CT scan slice | Abdomen | Slice index 263 | 512x512 px
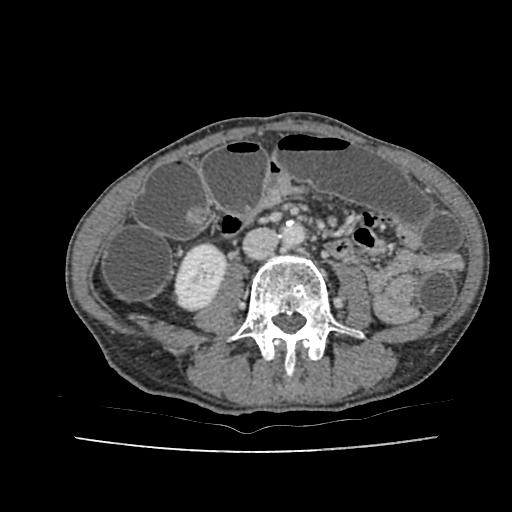

Segmented structures:
* kidney: <bbox>176, 245, 225, 308</bbox>